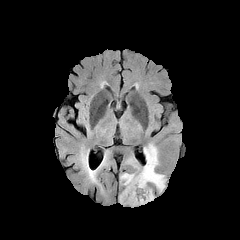
FLAIR MR image.
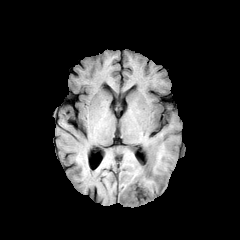
Same slice, T1-weighted magnetic resonance.
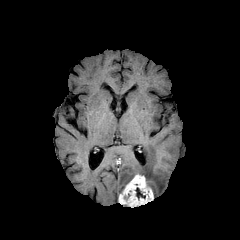
Post-contrast T1-weighted MR image.
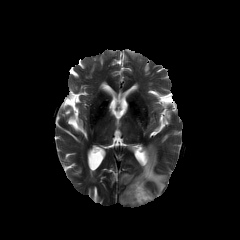
Same slice, T2-weighted MRI.
Head.
- enhancing tumor: 119 175 153 206
- edema: 139 143 166 192, 120 173 134 184